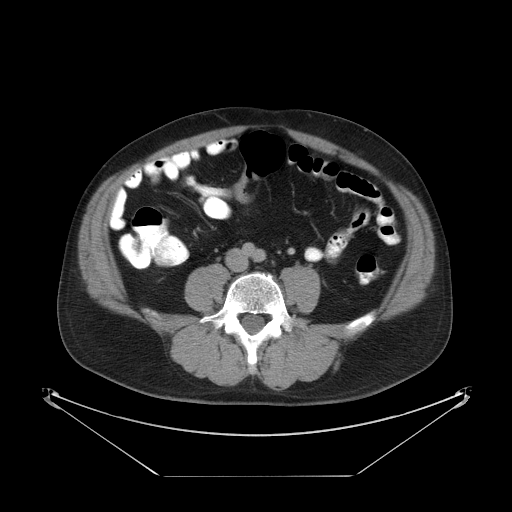

512x512 px | CT image
2 colon tumor regions are located at box=[251, 172, 259, 180]; box=[232, 173, 250, 203].